Liver | CT scan slice 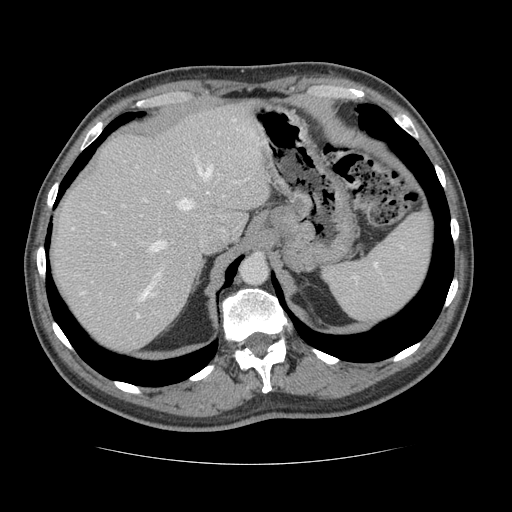
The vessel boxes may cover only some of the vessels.
Annotated regions:
• hepatic vessel (principal 15 of 17): (153,280,154,283), (232,118,235,120), (150,241,165,250), (167,190,169,191), (155,272,160,276), (140,284,155,298), (198,164,211,179), (113,242,115,244), (195,155,197,162), (101,211,104,212), (235,181,239,182), (81,291,84,293), (143,198,146,200), (137,313,138,317), (178,198,193,209)